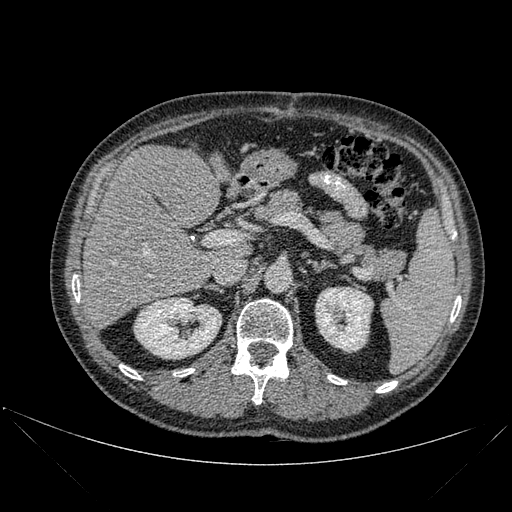

512x512 px. CT image.

Kidney at [134, 298, 221, 358], [315, 287, 373, 351].
Bone at [327, 375, 346, 384], [450, 296, 460, 321], [72, 275, 80, 302], [119, 364, 141, 379], [173, 368, 194, 376], [231, 299, 292, 404], [376, 381, 397, 392].
Liver at [215, 165, 230, 183], [81, 145, 220, 328].